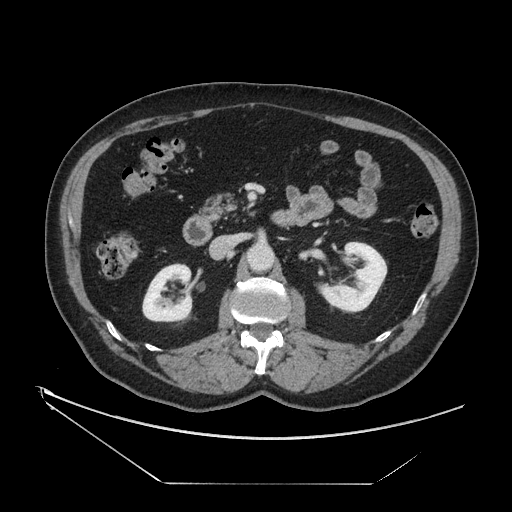
CT
Annotated regions:
- pancreas: (203, 192, 240, 216)